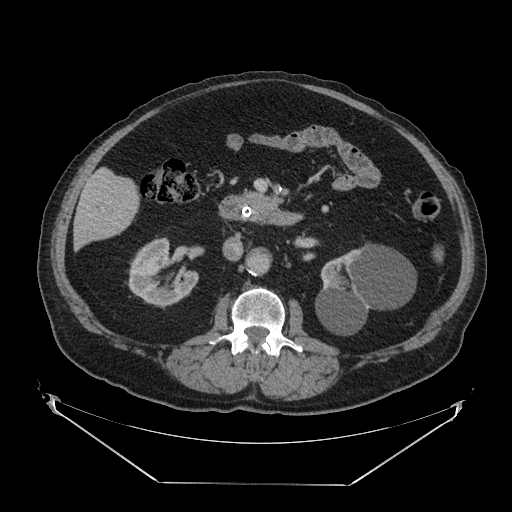
Computed tomography; 512x512 px
The pancreas lies within (245, 192, 278, 212).